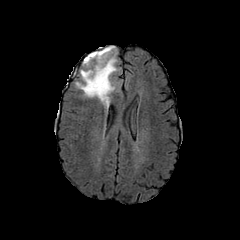
FLAIR magnetic resonance.
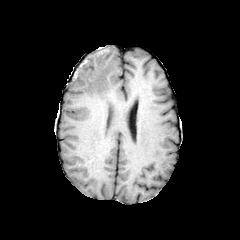
T1-weighted MR image of the same slice.
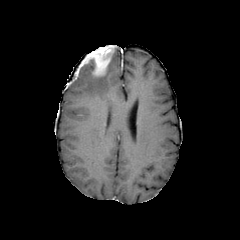
Same slice, post-contrast T1-weighted magnetic resonance.
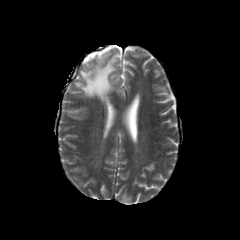
T2-weighted MR image.
Head
{"non-enhancing_tumor_core": ["(left=82, top=60, right=95, bottom=74)"], "edema": ["(left=74, top=50, right=119, bottom=110)"], "enhancing_tumor": ["(left=81, top=45, right=115, bottom=77)"]}